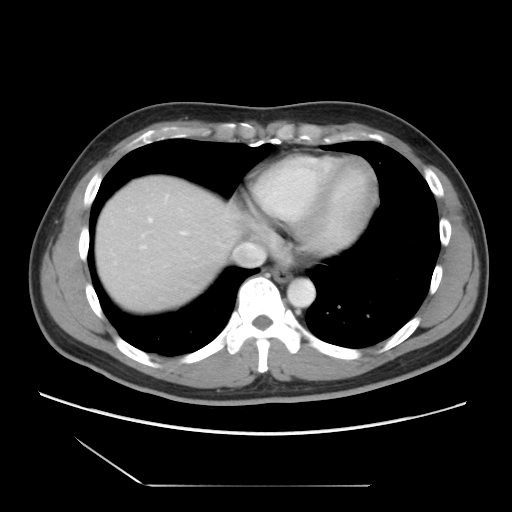

CT scan slice
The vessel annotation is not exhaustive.
Segmented structures:
- hepatic vessel: (243, 244, 263, 262)